FLAIR magnetic resonance.
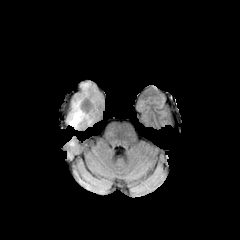
T1-weighted MR image.
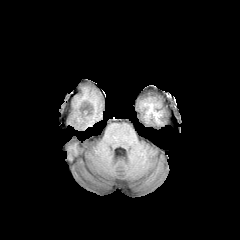
Post-contrast T1-weighted MRI.
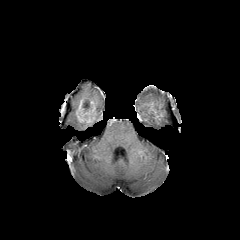
T2-weighted MR.
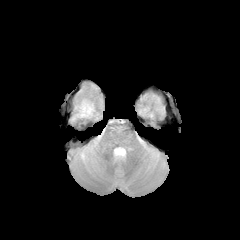
The edema appears at left=69, top=100, right=92, bottom=125.